Field of view 379x379 mm. CT.

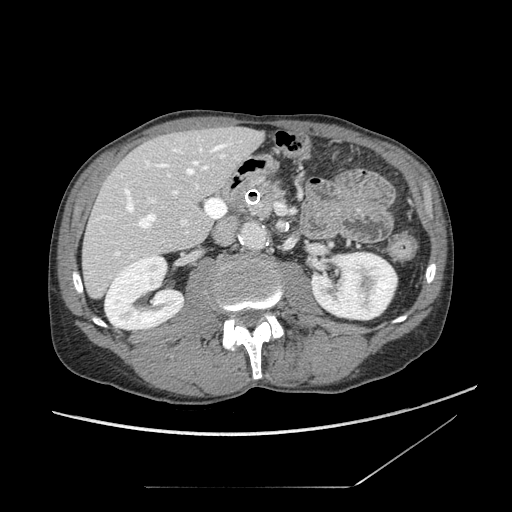 pancreatic_tumor:
  - [x1=259, y1=183, x2=278, y2=200]
pancreas:
  - [x1=251, y1=178, x2=284, y2=218]